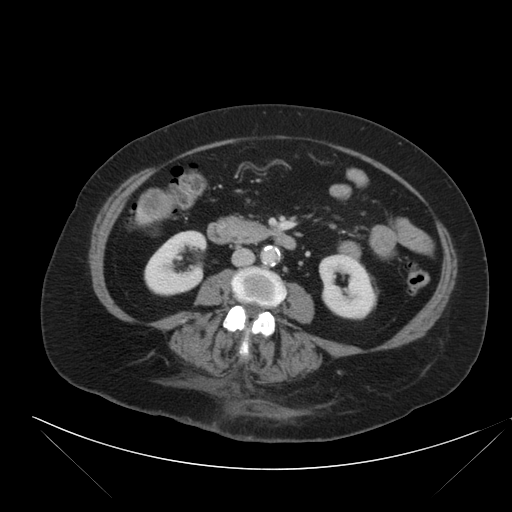
Liver; CT slice

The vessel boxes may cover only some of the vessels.
Liver tumor: bounding box [140,191,173,219].